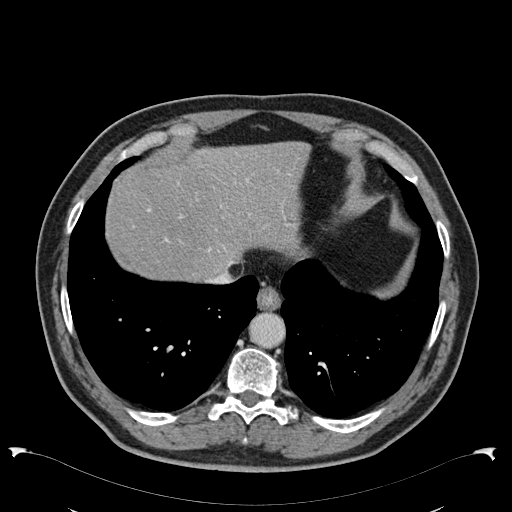 CT image.
liver: 108, 141, 311, 280